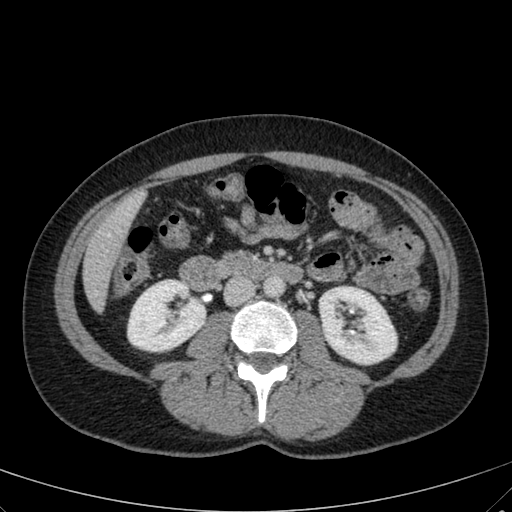 CT
2 kidney regions are bounded by 128,280,204,350; 320,287,396,363. The liver lies within 83,200,134,311.